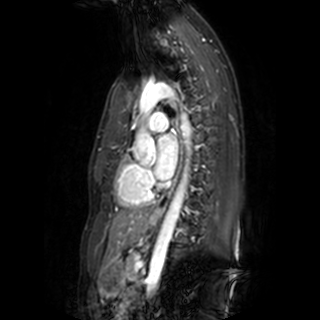 Cardiac, 320x320 px, MR image

<segmentation>
  <left_atrium>[154, 134, 178, 180]</left_atrium>
</segmentation>